Image width 450 mm. 512x512. CT scan slice.

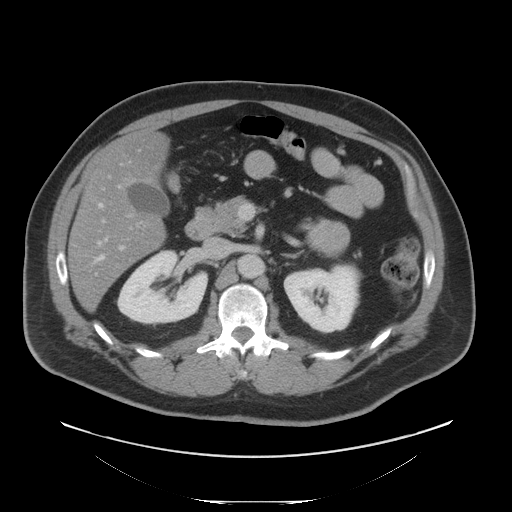 The pancreas lies within bbox(210, 197, 244, 232). The pancreatic tumor lies within bbox(310, 221, 348, 256).